CT scan slice | 512x512 | Field of view 500 mm wide, 1.50 mm slice spacing 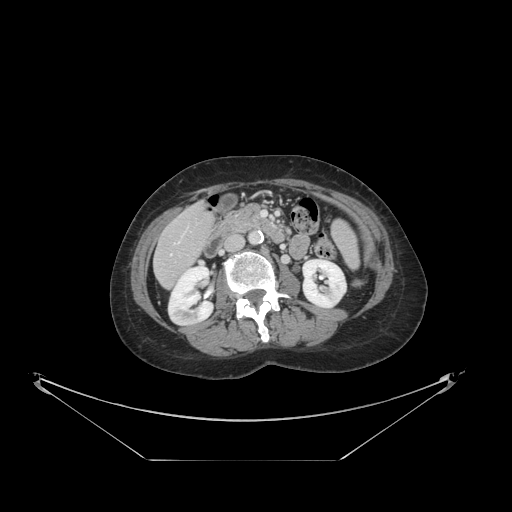
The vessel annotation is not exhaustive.
Annotated regions:
• hepatic vessel: rect(177, 241, 180, 243)